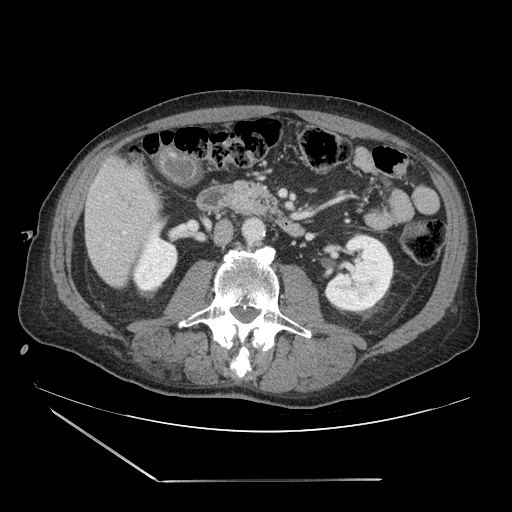

CT, 512x512
Pancreas: bounding box x1=233 y1=182 x2=275 y2=214.